Computed tomography | Lower abdomen | Slice 130/671

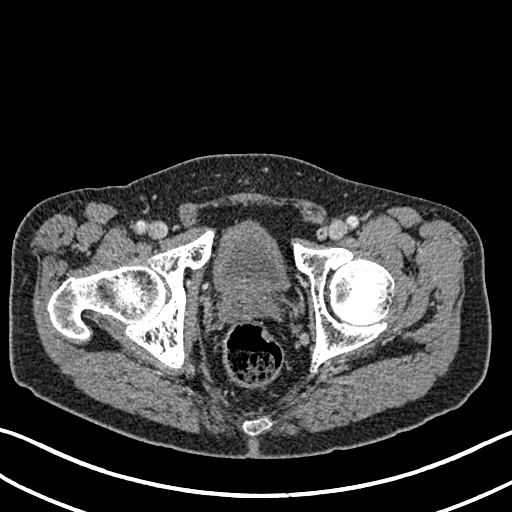

The urinary bladder lies within [x1=212, y1=228, x2=288, y2=302].